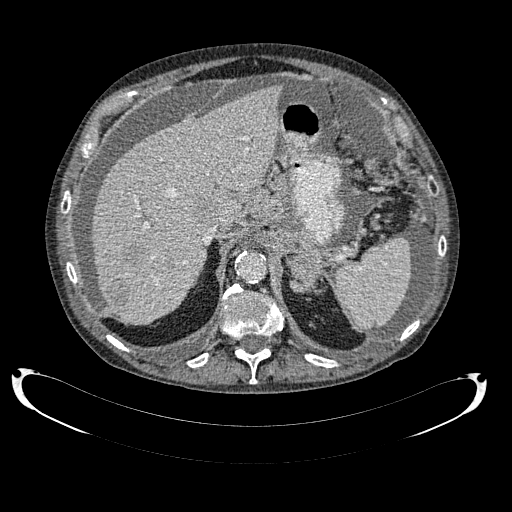 512x512 | Liver | CT slice
liver:
  - region(91, 86, 281, 323)
focal_liver_lesion:
  - region(110, 283, 128, 304)
  - region(167, 259, 176, 267)
  - region(123, 240, 142, 265)
  - region(190, 194, 210, 219)